CT. Slice 45 of 99. 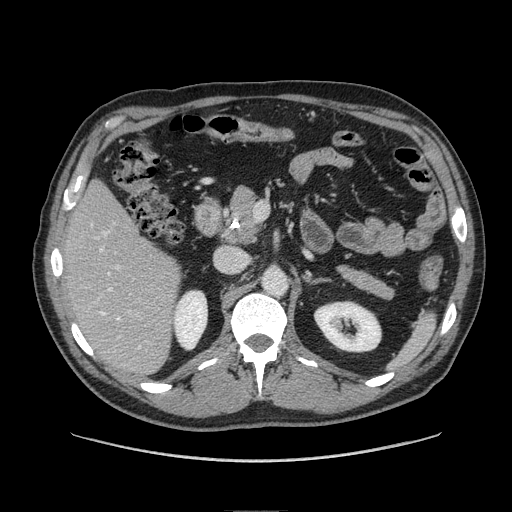
pancreas:
  - rect(333, 261, 397, 303)
  - rect(218, 184, 263, 246)